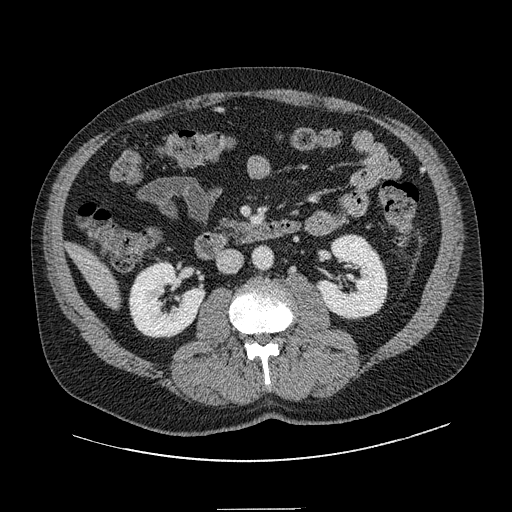
512x512 | CT scan slice

Segmented structures:
• pancreas: 220 219 245 233